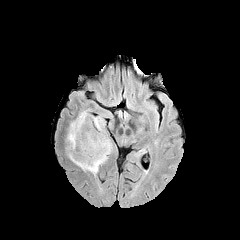
FLAIR magnetic resonance.
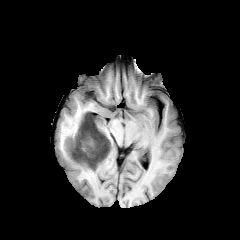
Same slice, T1-weighted MR.
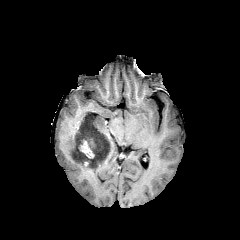
Post-contrast T1-weighted magnetic resonance.
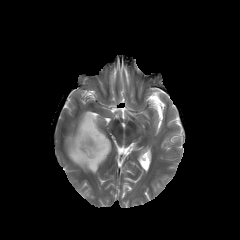
T2-weighted MRI of the same slice.
Brain.
The enhancing tumor is bounded by l=80, t=140, r=93, b=157. 2 edema regions are bounded by l=95, t=114, r=107, b=137; l=66, t=109, r=108, b=174. The non-enhancing tumor core lies within l=71, t=112, r=109, b=167.